Slice index 135. CT. Pelvis.
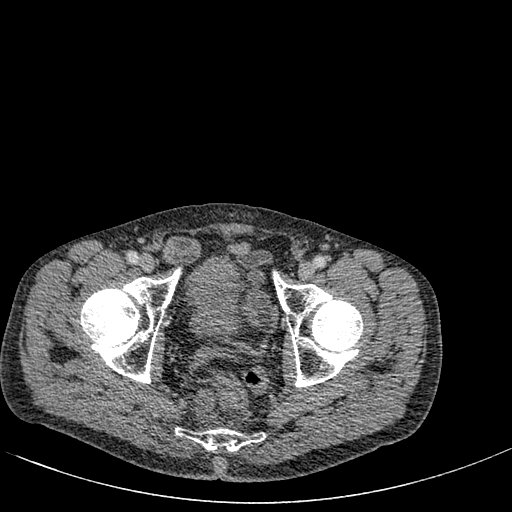 urinary bladder: [x1=176, y1=249, x2=252, y2=342]